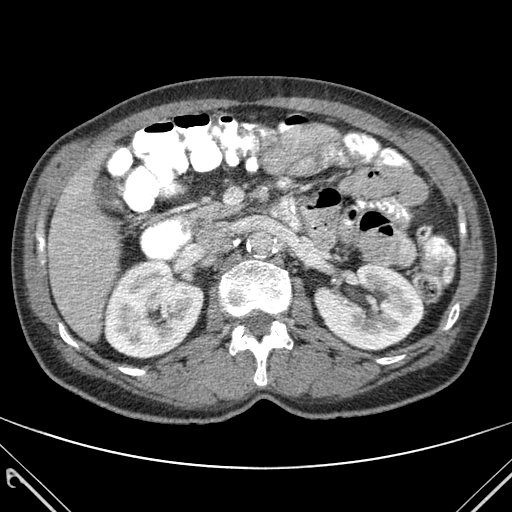

CT slice; 512x512
* bone: box(59, 323, 77, 346); box(230, 321, 292, 385); box(377, 356, 403, 363); box(445, 304, 458, 329); box(119, 368, 144, 375); box(36, 227, 44, 262); box(220, 260, 290, 317)
* kidney: box(106, 261, 202, 356); box(316, 265, 422, 349)
* liver: box(102, 146, 116, 153); box(48, 158, 121, 341)